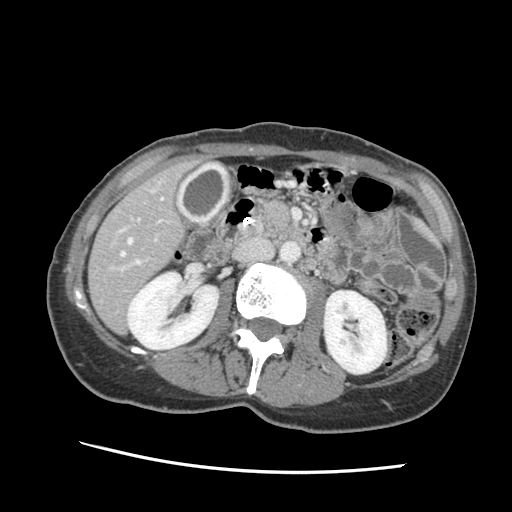

CT slice

The pancreas is at box(259, 201, 293, 238).